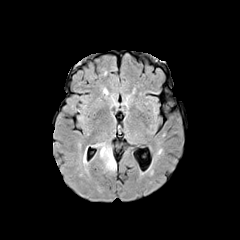
FLAIR MRI.
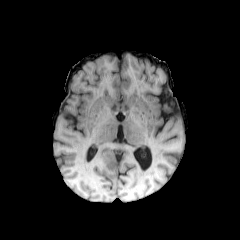
T1-weighted magnetic resonance.
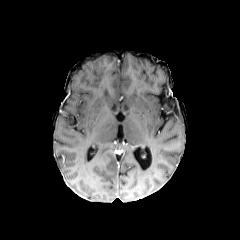
Same slice, post-contrast T1-weighted MR image.
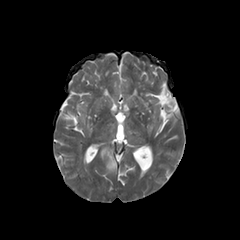
T2-weighted MR image.
240x240
2 edema regions are bounded by bbox(83, 146, 87, 165); bbox(91, 142, 116, 171).